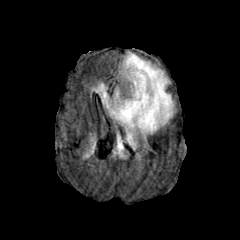
FLAIR MRI.
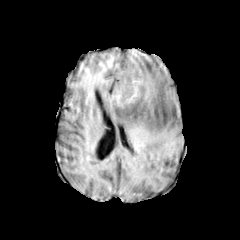
T1-weighted MRI.
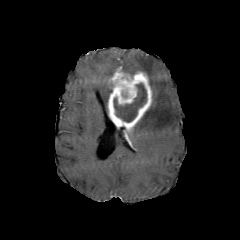
Same slice, post-contrast T1-weighted MR.
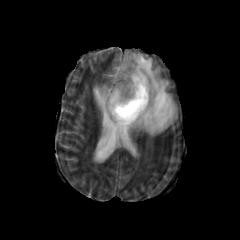
T2-weighted magnetic resonance.
Head
The non-enhancing tumor core is at 113 83 146 122. 3 edema regions are located at 116 133 123 150, 92 83 108 109, 118 51 173 134. The enhancing tumor is at 108 66 152 130.